FLAIR MR.
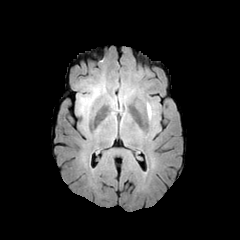
T1-weighted MR image.
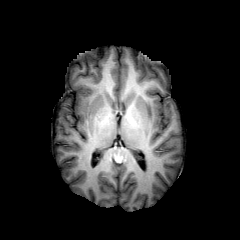
Post-contrast T1-weighted magnetic resonance.
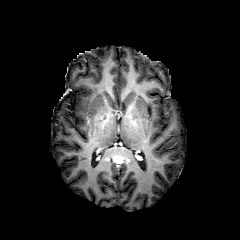
T2-weighted magnetic resonance.
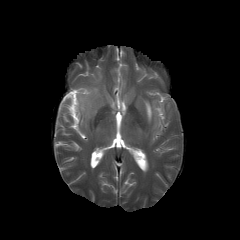
Brain
Edema at [146,103,153,120].